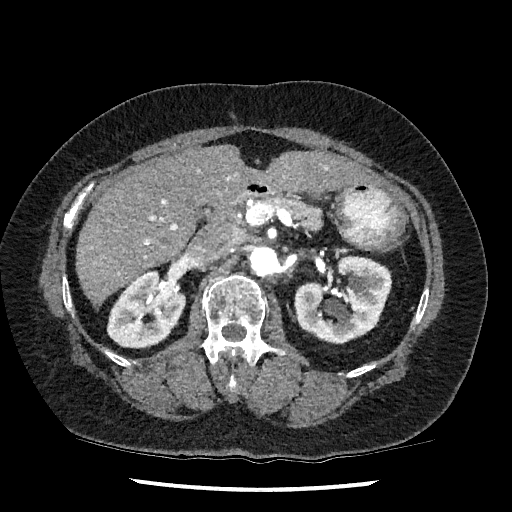

CT

3 kidney regions appear at 107 262 185 347, 317 263 326 272, 295 257 391 342. The liver is at 77 146 378 306.